Liver. Slice 277 of 407. CT image. 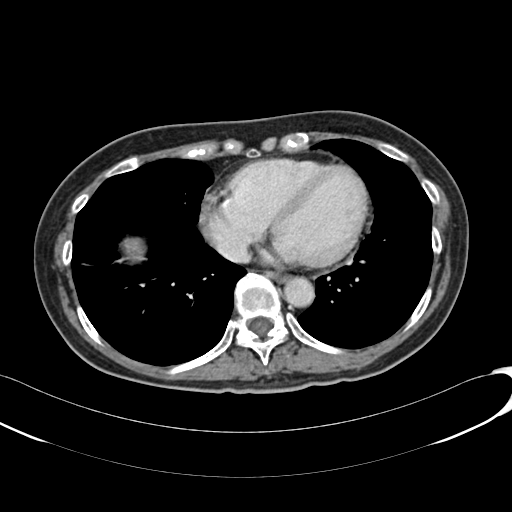 Liver = l=124, t=239, r=145, b=260.